Slice 54/105, CT, Image size 512x512

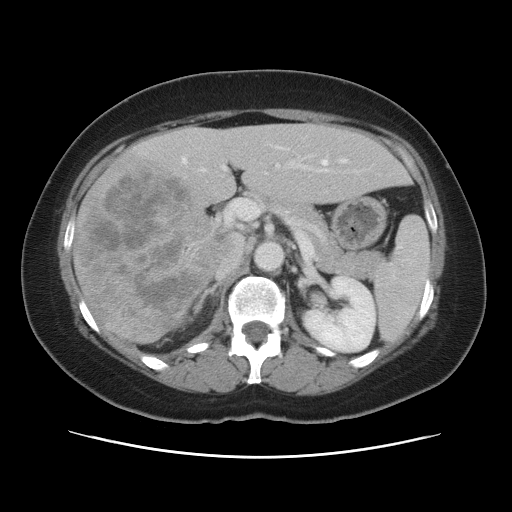 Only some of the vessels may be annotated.
Hepatic vessel at 287:218:313:252, 276:164:278:167, 341:159:346:162, 182:158:186:161, 223:199:263:224, 217:257:238:277, 297:157:328:172, 221:165:225:168, 306:156:309:157, 275:146:280:147, 317:230:321:235.
Liver tumor at 77:158:218:337.